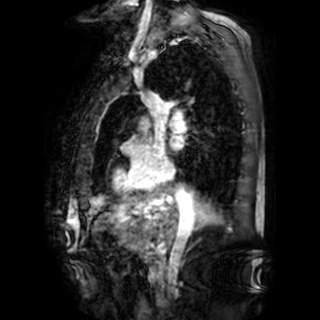
MR image; Image size 320x320

left_atrium:
  - box=[171, 136, 183, 148]